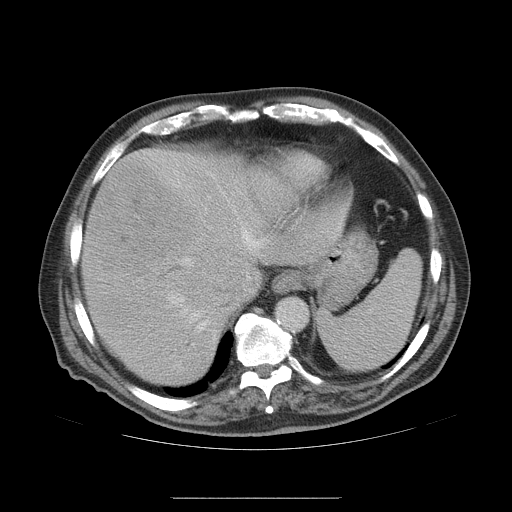

CT image
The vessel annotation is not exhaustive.
<segmentation>
  <hepatic_vessel>[305, 235, 306, 237], [196, 313, 209, 330], [177, 258, 192, 265], [192, 344, 195, 345], [206, 196, 209, 198], [325, 230, 328, 231], [316, 234, 319, 236], [191, 312, 200, 320], [181, 309, 186, 315], [240, 222, 268, 249], [168, 294, 183, 304], [208, 172, 214, 177]</hepatic_vessel>
  <liver_tumor>[86, 169, 200, 272]</liver_tumor>
</segmentation>